FLAIR MRI.
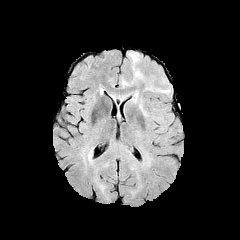
T1-weighted MRI.
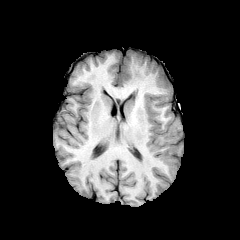
Post-contrast T1-weighted MRI.
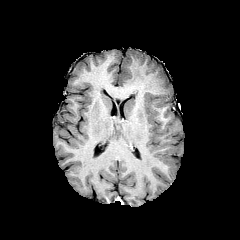
T2-weighted magnetic resonance.
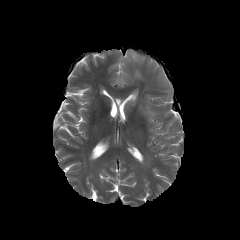
Head
Edema: bounding box bbox=[119, 51, 146, 87]; bbox=[128, 90, 139, 103].